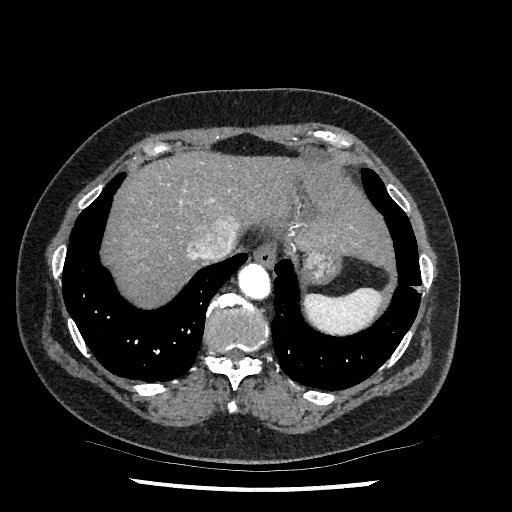
512x512. Abdomen. CT scan slice.
The liver lies within x1=107, y1=152, x2=393, y2=304.